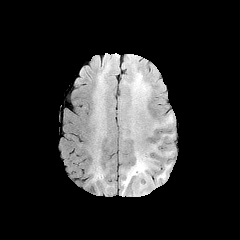
FLAIR MR.
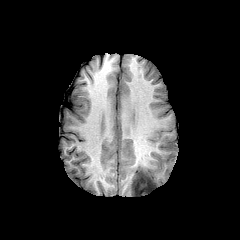
Same slice, T1-weighted MRI.
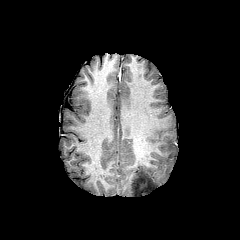
Post-contrast T1-weighted MR image.
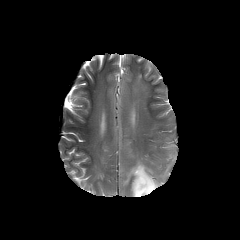
T2-weighted MR image.
Brain
{"non-enhancing_tumor_core": ["132 166 154 193"], "edema": ["157 164 170 182", "121 154 151 195"]}